Slice 52/155
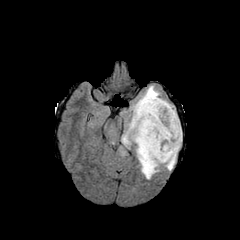
FLAIR magnetic resonance.
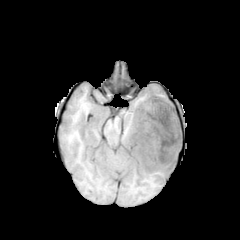
Same slice, T1-weighted MR.
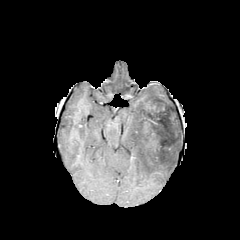
Post-contrast T1-weighted magnetic resonance of the same slice.
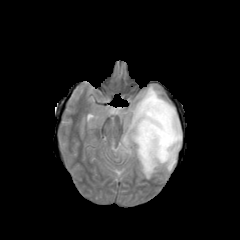
T2-weighted MR image.
Non-enhancing tumor core: bounding box [141,95,178,159].
Edema: bounding box [120,85,182,179].